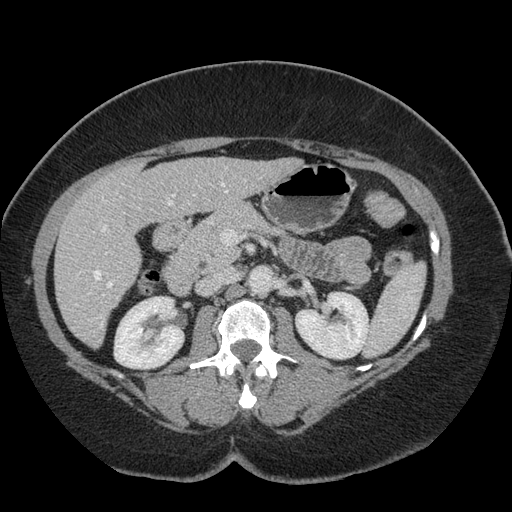
CT
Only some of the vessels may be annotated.
Hepatic vessel: bounding box [102,295,104,297], [100,316,102,326], [221,184,227,191], [172,195,174,197], [108,280,113,287], [99,223,107,231], [168,200,172,205], [94,271,100,279].